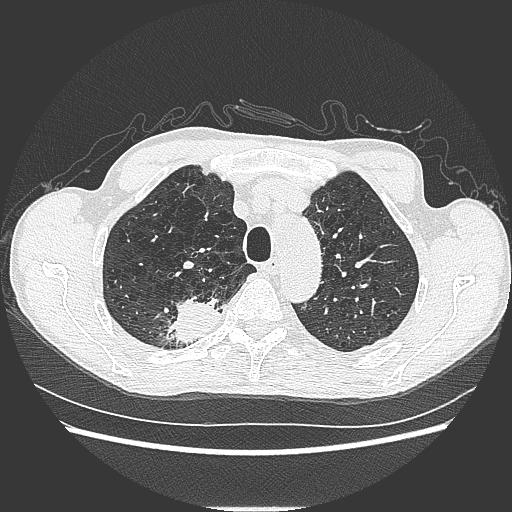 CT image, 512x512

The lung tumor appears at 157,289,228,349.